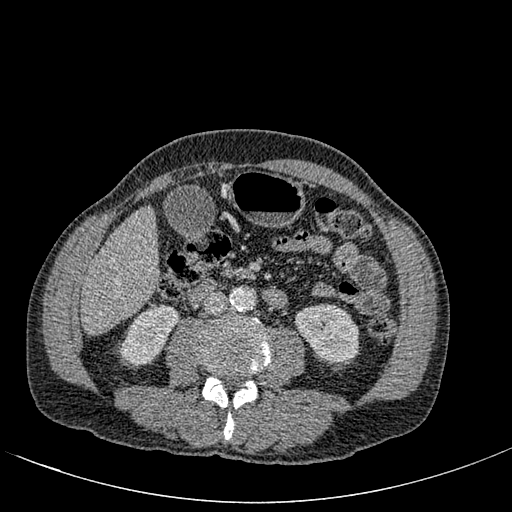 CT slice | 512x512
liver:
  - x1=80, y1=205, x2=157, y2=331
kidney:
  - x1=295, y1=304, x2=358, y2=362
  - x1=120, y1=305, x2=178, y2=365